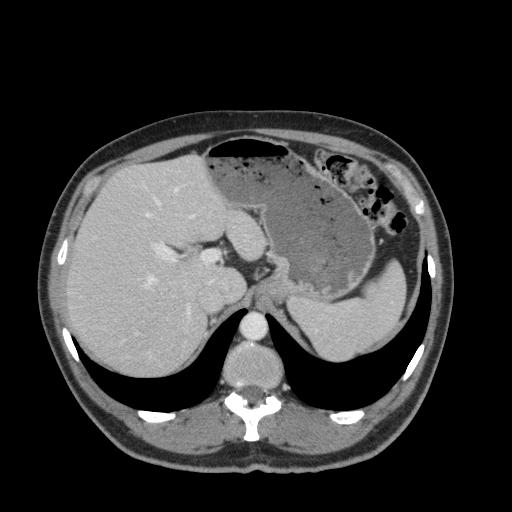 512x512 | Computed tomography
{"liver": ["(x1=67, y1=155, x2=265, y2=374)", "(x1=355, y1=259, x2=406, y2=353)"]}